FLAIR magnetic resonance.
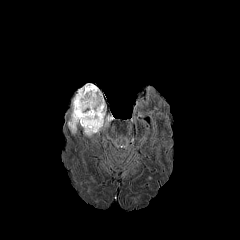
T1-weighted MR.
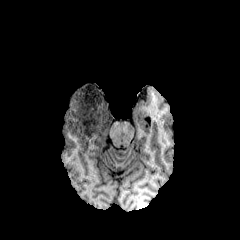
Post-contrast T1-weighted MR.
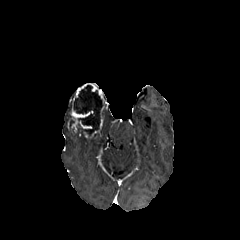
T2-weighted MR.
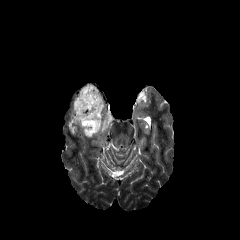
Brain.
{"non-enhancing_tumor_core": ["65 86 102 134"], "edema": ["100 117 112 132"], "enhancing_tumor": ["70 83 106 139", "68 108 93 129"]}